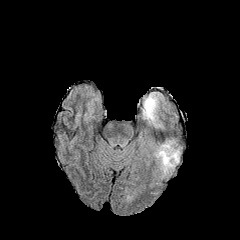
FLAIR MRI.
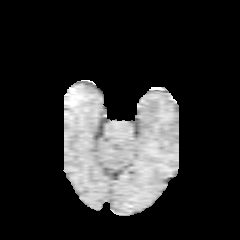
T1-weighted magnetic resonance.
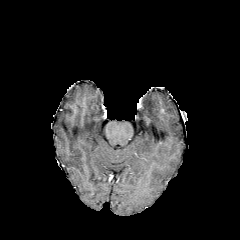
Post-contrast T1-weighted MR image of the same slice.
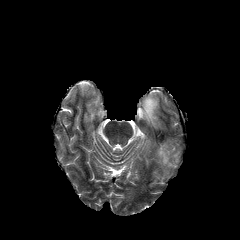
T2-weighted MRI of the same slice.
<segmentation>
  <edema>left=139, top=132, right=151, bottom=146; left=154, top=140, right=182, bottom=179; left=141, top=92, right=166, bottom=128</edema>
</segmentation>